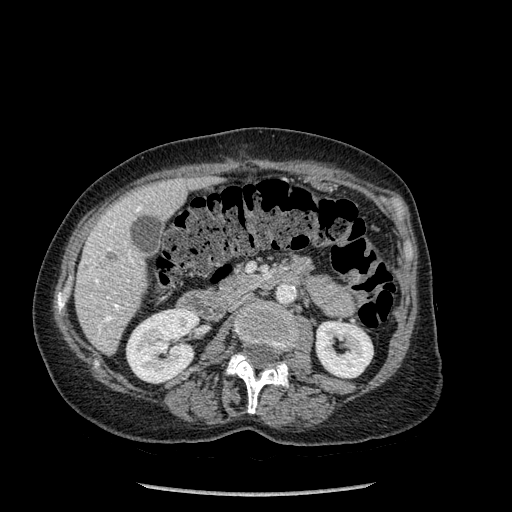
Computed tomography; 512x512 px

Findings:
• liver: x1=75 y1=176 x2=216 y2=353
• kidney: x1=316 y1=322 x2=372 y2=377, x1=126 y1=308 x2=198 y2=382
• bone: x1=234 y1=301 x2=298 y2=352, x1=57 y1=293 x2=65 y2=310, x1=226 y1=354 x2=288 y2=413
• hepatic lesion: x1=105 y1=252 x2=119 y2=260